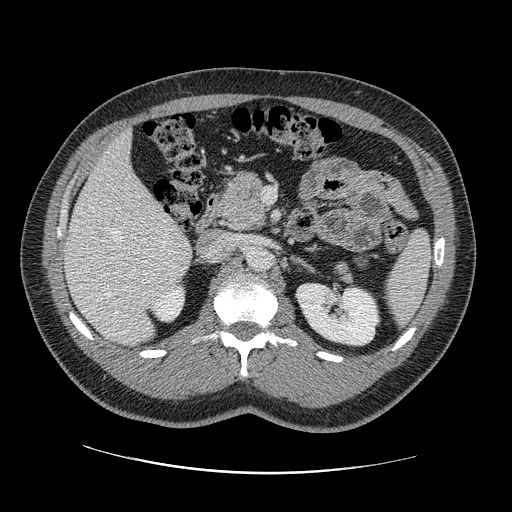

CT image; 512x512 px; Abdomen
Pancreas = x1=211, y1=170, x2=267, y2=232; x1=331, y1=260, x2=355, y2=285.